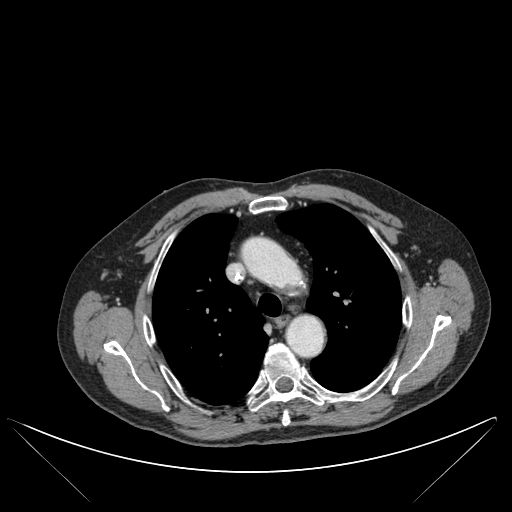 Computed tomography; Chest
Bone: bbox(160, 365, 182, 396); bbox(248, 344, 396, 410); bbox(143, 316, 154, 345); bbox(150, 239, 167, 284); bbox(383, 243, 391, 258); bbox(402, 297, 412, 326); bbox(104, 341, 168, 410); bbox(249, 196, 287, 213); bbox(392, 315, 451, 394); bbox(282, 410, 289, 425).
Lung: bbox(276, 204, 401, 392); bbox(152, 214, 280, 405).